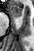 Medial temporal lobe; MRI slice
Segmented structures:
- anterior hippocampus: [10,5,21,16]